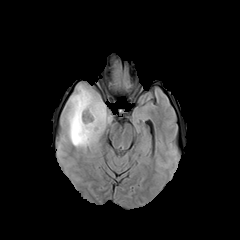
FLAIR MR image.
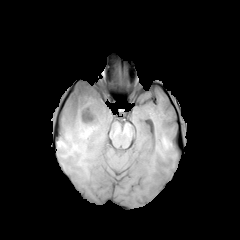
T1-weighted MR of the same slice.
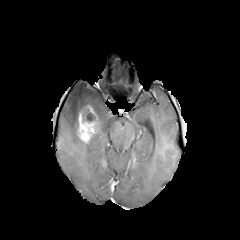
Post-contrast T1-weighted MR.
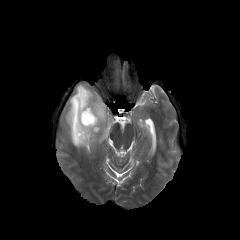
Same slice, T2-weighted MR.
Brain
{"edema": ["<bbox>57, 144, 63, 158</bbox>", "<bbox>61, 84, 112, 150</bbox>"], "non-enhancing_tumor_core": ["<bbox>80, 106, 99, 126</bbox>"], "enhancing_tumor": ["<bbox>77, 113, 99, 143</bbox>"]}